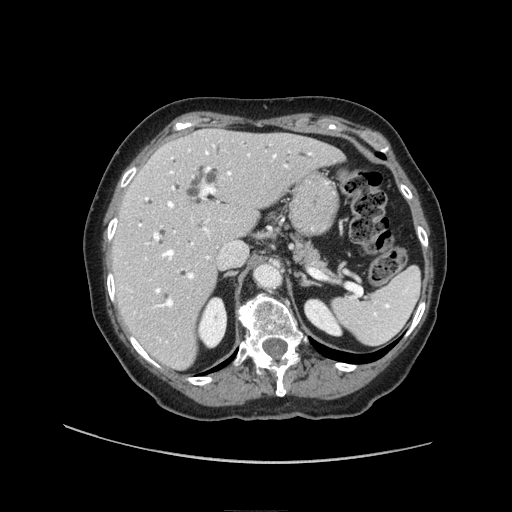

512x512 | Computed tomography
The pancreas is located at [x1=294, y1=242, x2=338, y2=278].